CT slice, 512x512, Field of view 405x405 mm, Slice 55 of 61 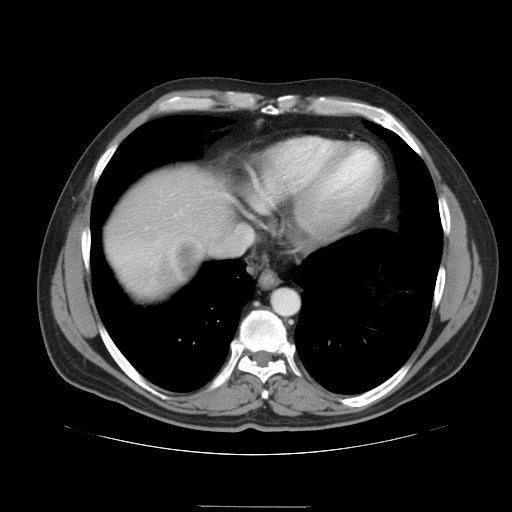
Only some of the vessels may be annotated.
<segmentation>
  <liver_tumor>[x1=147, y1=234, x2=203, y2=293]</liver_tumor>
  <hepatic_vessel>[x1=228, y1=226, x2=252, y2=251]</hepatic_vessel>
</segmentation>